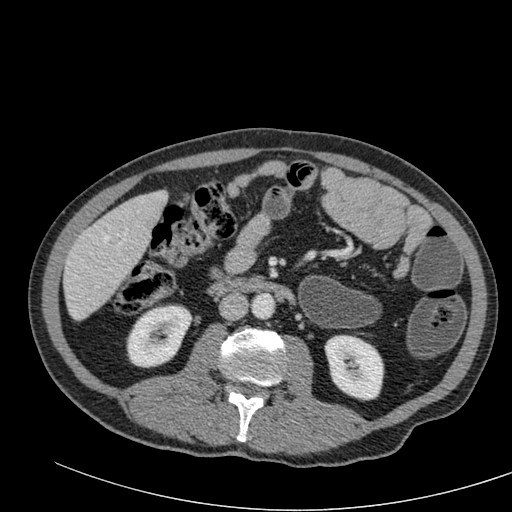 CT image
{"liver": ["63:191:166:319"], "kidney": ["128:306:190:366", "325:336:382:399"]}